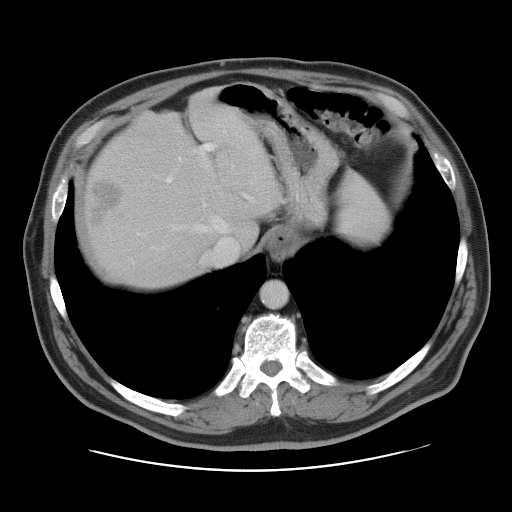 CT.
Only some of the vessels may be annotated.
Findings:
• liver tumor: rect(87, 177, 128, 231)
• hepatic vessel: rect(190, 217, 237, 265); rect(178, 158, 180, 160); rect(171, 226, 182, 230); rect(194, 143, 213, 154); rect(167, 175, 172, 182); rect(138, 233, 142, 234); rect(243, 194, 251, 199)